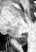

MRI | Hippocampus
posterior hippocampus: region(14, 33, 27, 45)